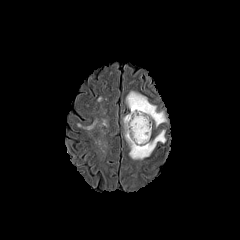
FLAIR MR image.
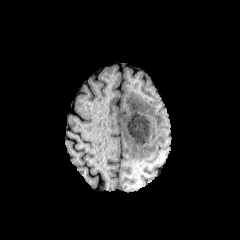
T1-weighted MR image.
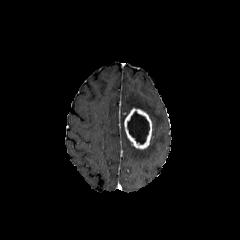
Post-contrast T1-weighted MRI of the same slice.
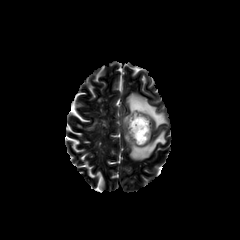
T2-weighted MRI of the same slice.
Brain | 240x240 px
The non-enhancing tumor core lies within (127,111,149,144). 2 edema regions appear at (124,131,165,160), (126,93,166,128). The enhancing tumor appears at (124,108,153,150).